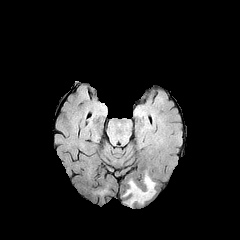
FLAIR MR.
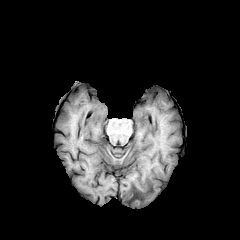
T1-weighted MRI.
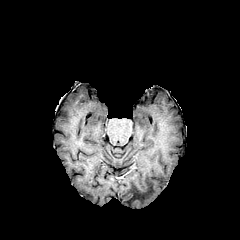
Post-contrast T1-weighted MR of the same slice.
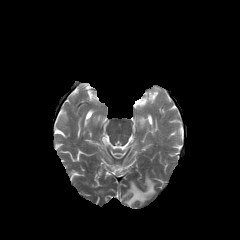
T2-weighted MR of the same slice.
{"edema": ["<box>123,175,155,206</box>"]}